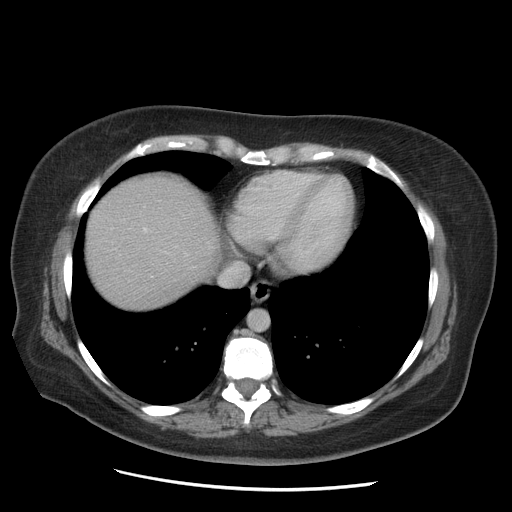

Computed tomography | Abdomen

<segmentation>
  <liver>bbox(87, 176, 219, 308)</liver>
</segmentation>